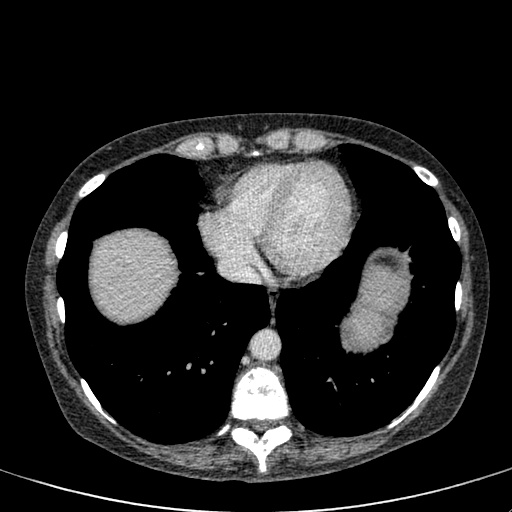 CT image
<segmentation>
  <liver>91,232,175,320</liver>
</segmentation>